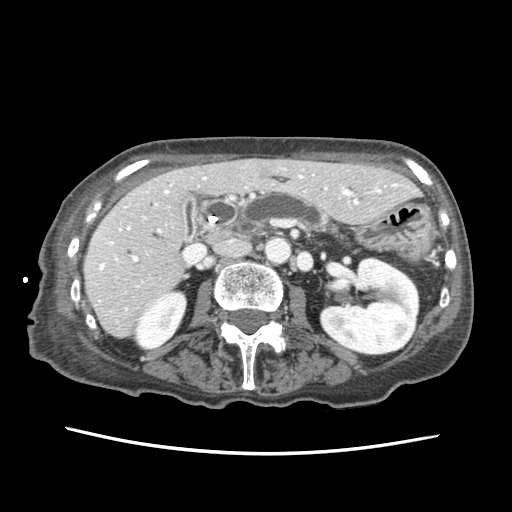 CT image.
<segmentation>
  <pancreas><bbox>240, 193, 338, 235</bbox></pancreas>
</segmentation>